CT image
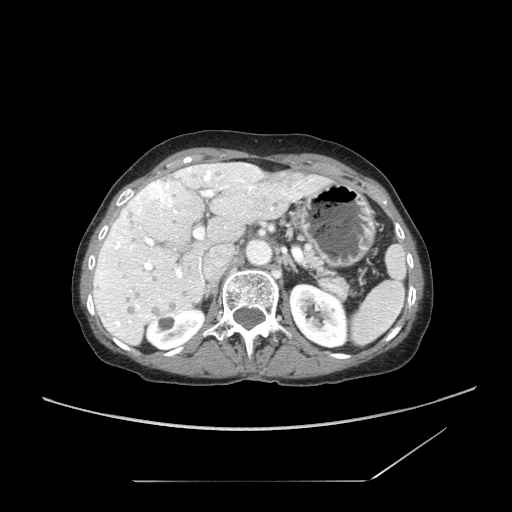 Pancreas at 305 252 348 298.